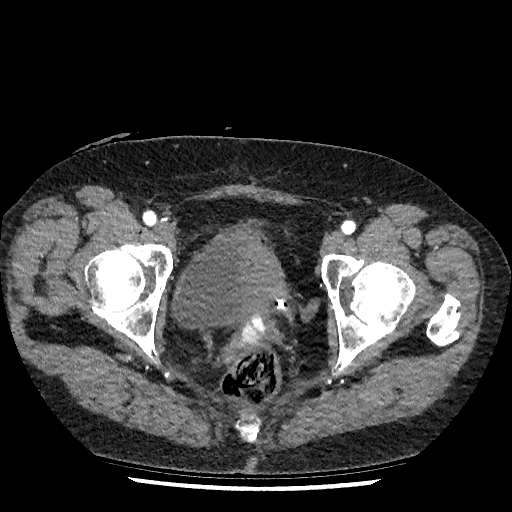

Pelvis | Computed tomography | 512x512 px
Urinary bladder: (left=171, top=221, right=289, bottom=330).